240x240 px, Slice index 73, Field of view 240 mm wide, 1.00 mm slice spacing, Head
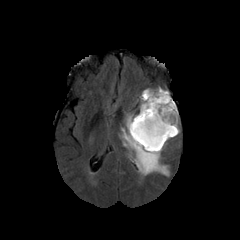
FLAIR magnetic resonance.
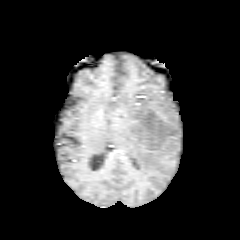
T1-weighted MR of the same slice.
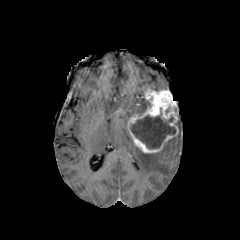
Same slice, post-contrast T1-weighted magnetic resonance.
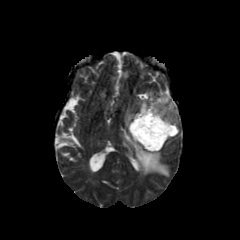
Same slice, T2-weighted magnetic resonance.
2 edema regions are bounded by 121, 128, 169, 176; 138, 100, 146, 112. The enhancing tumor appears at 127, 88, 179, 153. The non-enhancing tumor core is located at 131, 115, 176, 148.